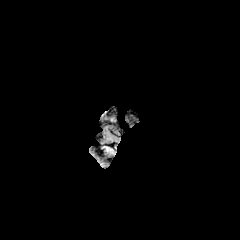
FLAIR MR.
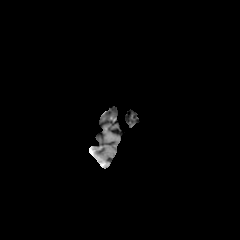
T1-weighted MR image of the same slice.
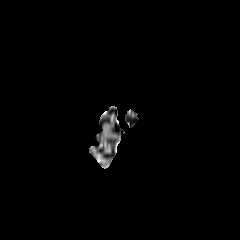
Same slice, post-contrast T1-weighted magnetic resonance.
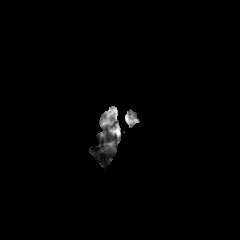
T2-weighted magnetic resonance of the same slice.
Head. 240x240 px.
Findings:
• edema: 103:146:112:155